FLAIR MR.
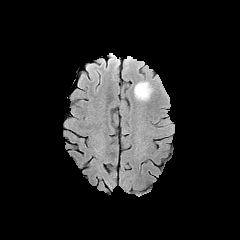
T1-weighted MRI.
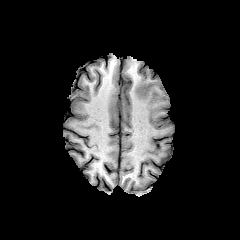
Post-contrast T1-weighted magnetic resonance.
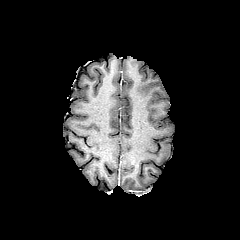
T2-weighted MRI.
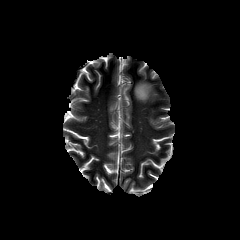
Image size 240x240
edema:
  - (left=134, top=81, right=153, bottom=100)